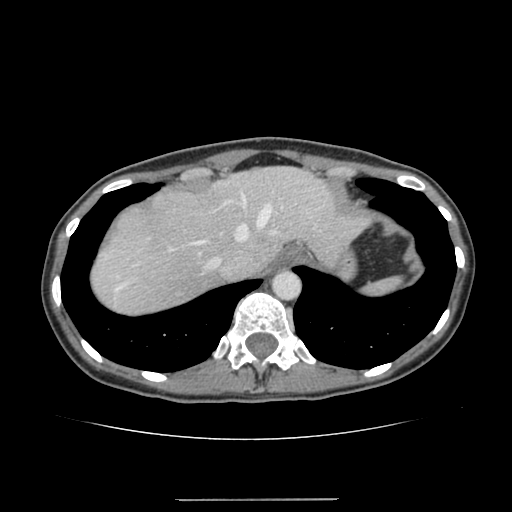
Computed tomography. Abdomen. 512x512 px. <segmentation>
  <liver>91 166 365 316</liver>
</segmentation>